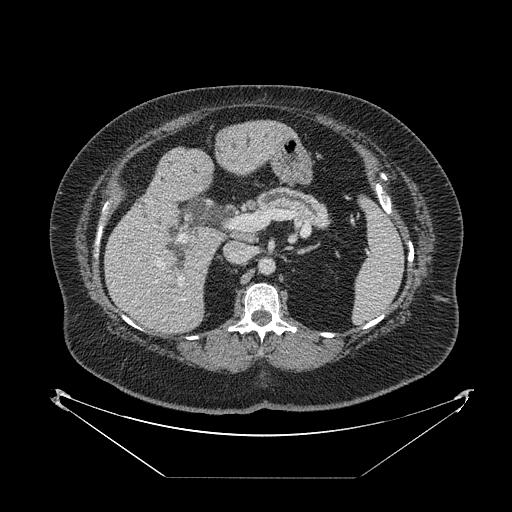
CT image

The pancreas lies within box=[254, 185, 329, 229].